FLAIR MRI.
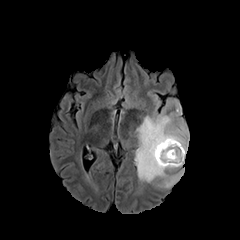
T1-weighted magnetic resonance.
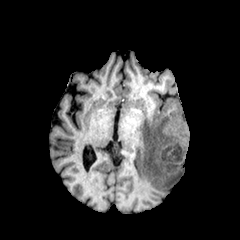
Post-contrast T1-weighted MR.
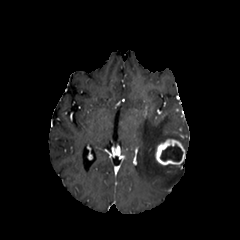
T2-weighted MR.
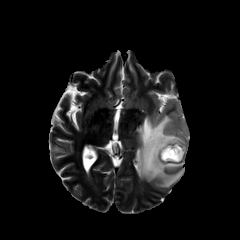
Head
{
  "enhancing_tumor": [
    "rect(155, 139, 185, 164)"
  ],
  "edema": [
    "rect(137, 115, 189, 187)"
  ],
  "non-enhancing_tumor_core": [
    "rect(160, 143, 183, 162)"
  ]
}